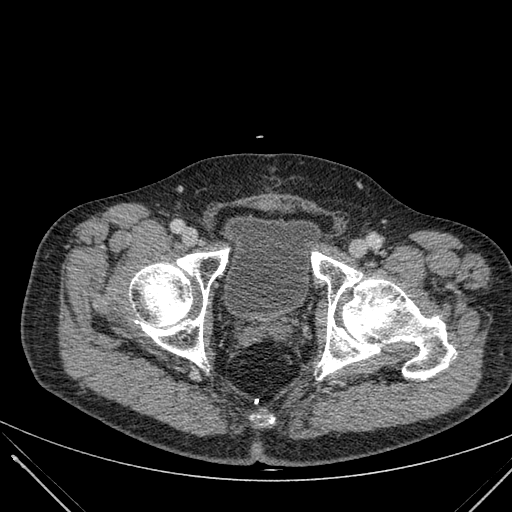
Lower abdomen | CT

urinary bladder: 223:216:322:313